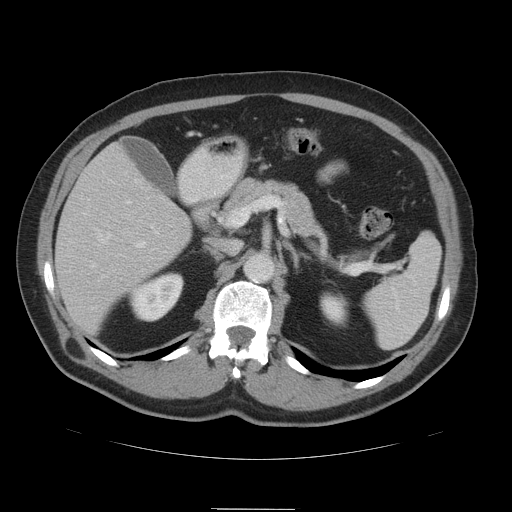 CT image, 512x512 px
The pancreas is at box(219, 177, 320, 236).